240x240 px; Brain
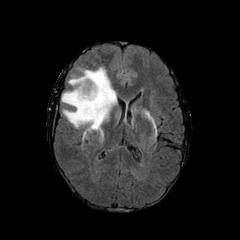
FLAIR MR.
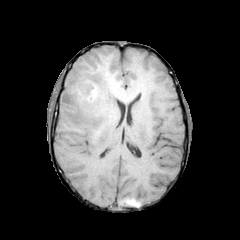
Same slice, T1-weighted MR image.
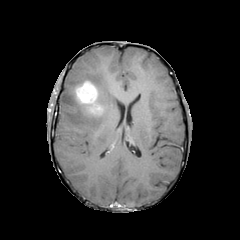
Post-contrast T1-weighted MR of the same slice.
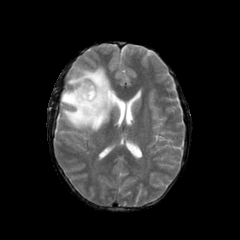
T2-weighted MRI.
The non-enhancing tumor core lies within 74,92,103,117. The enhancing tumor lies within 75,81,103,114. The edema lies within 61,66,117,131.